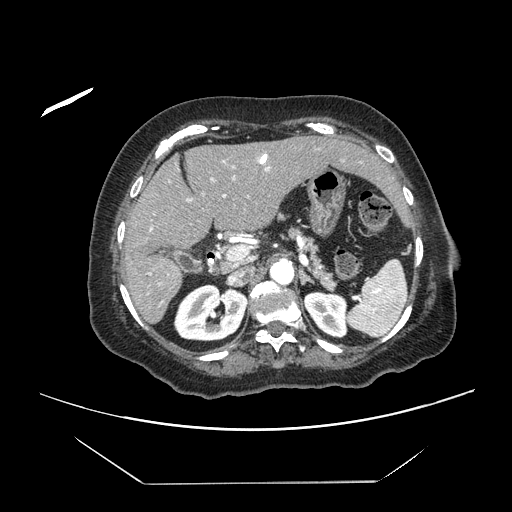

Computed tomography, Abdomen
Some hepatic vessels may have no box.
Hepatic vessel: [x1=227, y1=245, x2=251, y2=264].